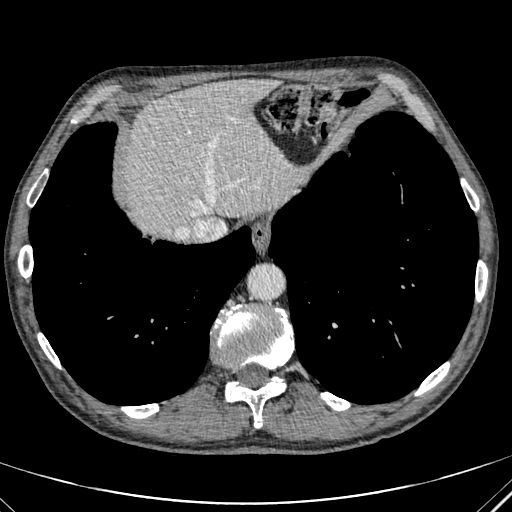
CT scan slice | 512x512

The liver is located at (125, 79, 298, 234).